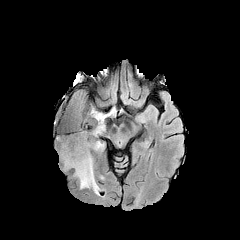
FLAIR MR image.
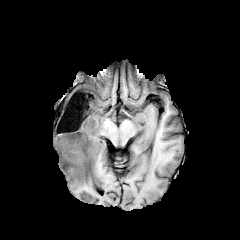
T1-weighted MR of the same slice.
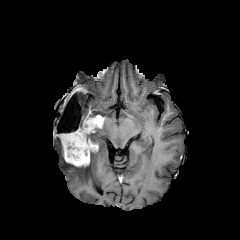
Post-contrast T1-weighted MRI.
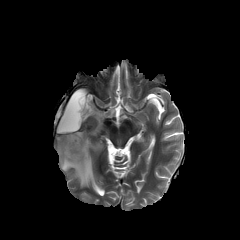
T2-weighted magnetic resonance of the same slice.
Image size 240x240
Enhancing tumor = (x1=85, y1=115, x2=104, y2=132), (x1=63, y1=129, x2=98, y2=166).
Non-enhancing tumor core = (x1=71, y1=94, x2=83, y2=119), (x1=60, y1=133, x2=75, y2=151), (x1=79, y1=117, x2=92, y2=131), (x1=83, y1=126, x2=99, y2=145).
Edema = (x1=90, y1=124, x2=105, y2=141), (x1=89, y1=106, x2=115, y2=117), (x1=62, y1=143, x2=104, y2=194).